MR
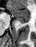 Posterior hippocampus — [x1=20, y1=21, x2=28, y2=23].
Anterior hippocampus — [x1=7, y1=5, x2=29, y2=20].